Abdomen | CT scan slice
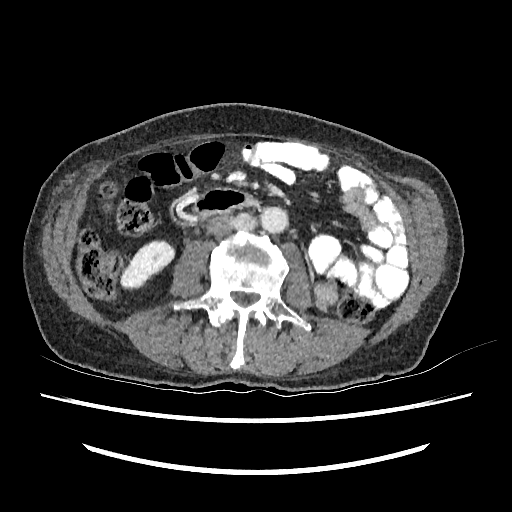 The kidney is at 121 242 173 287.